Head | Slice 80/155 | Field of view 240 mm wide, 1.00 mm slice spacing | 240x240 px
FLAIR MR image.
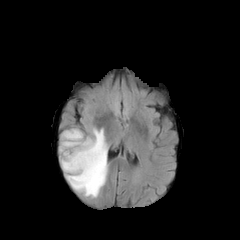
T1-weighted magnetic resonance.
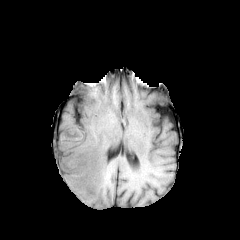
Post-contrast T1-weighted MR image.
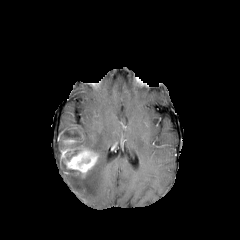
T2-weighted magnetic resonance.
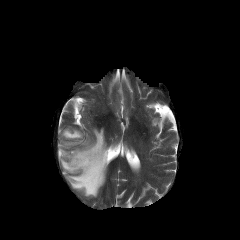
enhancing_tumor:
  - region(59, 138, 99, 178)
edema:
  - region(61, 128, 108, 197)